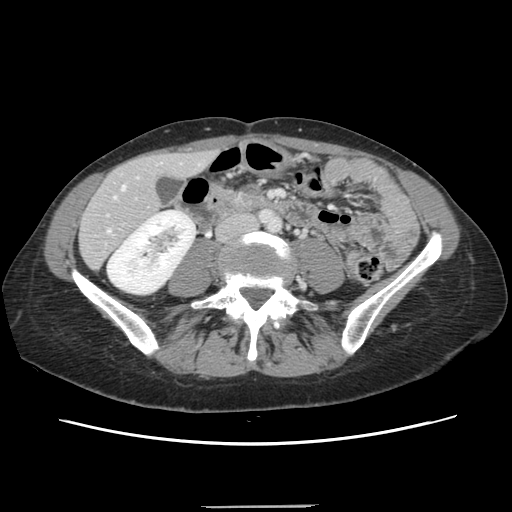 Liver; CT slice

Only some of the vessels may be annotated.
Hepatic vessel: {"x1": 113, "y1": 196, "x2": 115, "y2": 198}, {"x1": 107, "y1": 229, "x2": 110, "y2": 232}, {"x1": 122, "y1": 186, "x2": 124, "y2": 189}.